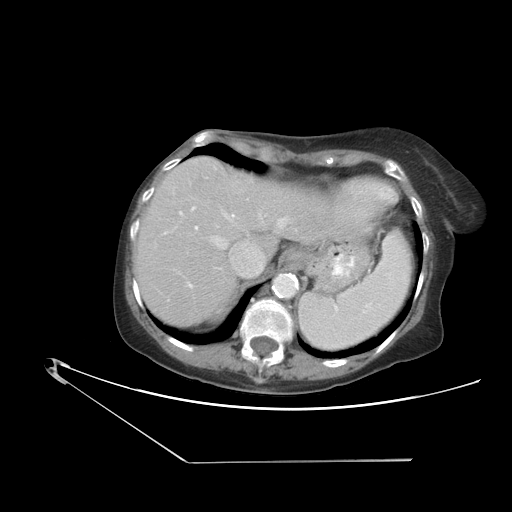
Computed tomography

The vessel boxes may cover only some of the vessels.
Liver tumor at 232, 172, 251, 193.
Hepatic vessel at 210, 235, 227, 248; 192, 207, 194, 209; 276, 218, 285, 228; 233, 224, 242, 226; 180, 212, 181, 214; 223, 213, 234, 220; 230, 240, 264, 271; 195, 226, 197, 228; 188, 282, 192, 287; 263, 224, 266, 225.